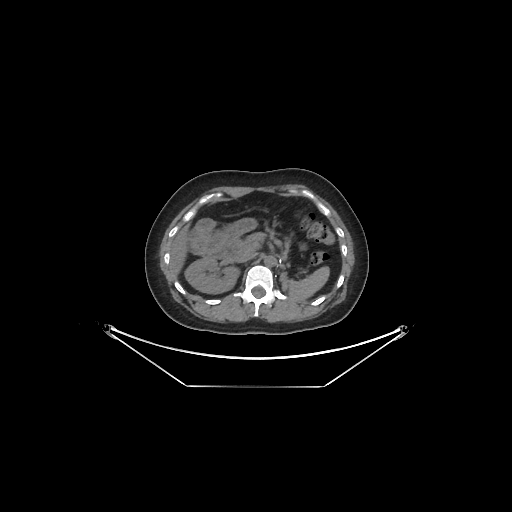 512x512 | Computed tomography

kidney: 185, 256, 237, 293 | liver: 167, 224, 189, 278